CT image. 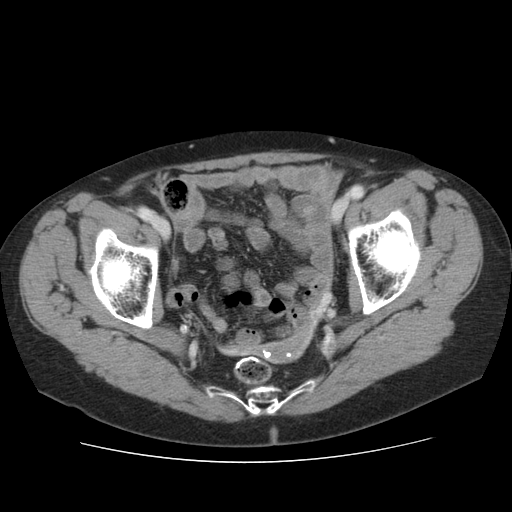 <segmentation>
  <bone>(x1=345, y1=203, x2=423, y2=314), (x1=206, y1=381, x2=316, y2=413), (x1=86, y1=225, x2=161, y2=331)</bone>
</segmentation>